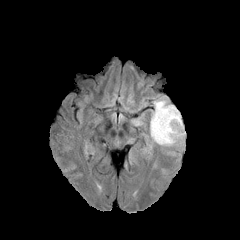
FLAIR MR image.
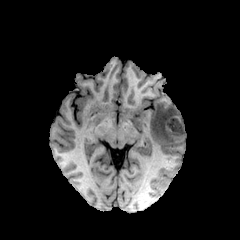
T1-weighted magnetic resonance of the same slice.
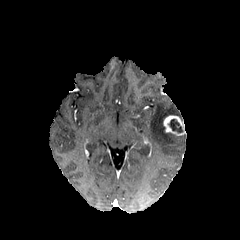
Post-contrast T1-weighted MRI.
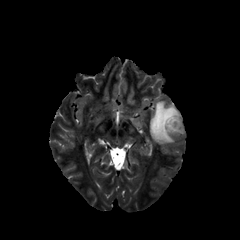
T2-weighted MR of the same slice.
240x240
Non-enhancing tumor core at x1=167 y1=119 x2=184 y2=133.
Edema at x1=150 y1=100 x2=180 y2=144.
Enhancing tumor at x1=163 y1=115 x2=185 y2=134.